Field of view 339 mm wide, 0.80 mm slice spacing | Pelvis | CT slice | Image size 512x512
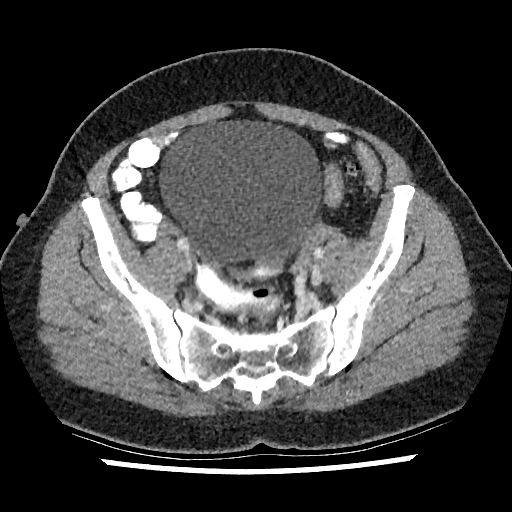 Segmented structures:
- urinary bladder: bbox(159, 120, 321, 267)